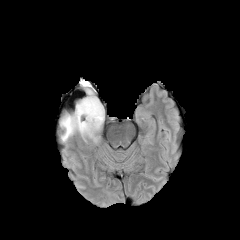
FLAIR magnetic resonance.
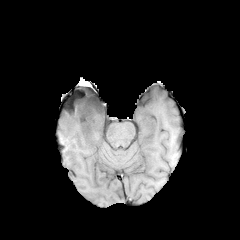
Same slice, T1-weighted MR.
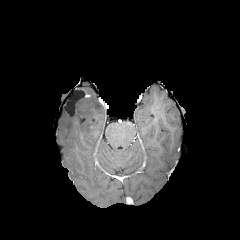
Post-contrast T1-weighted MR image.
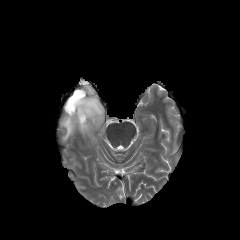
T2-weighted MR.
Edema — 60 84 104 141.
Non-enhancing tumor core — 84 92 95 103, 82 105 93 116.